Computed tomography 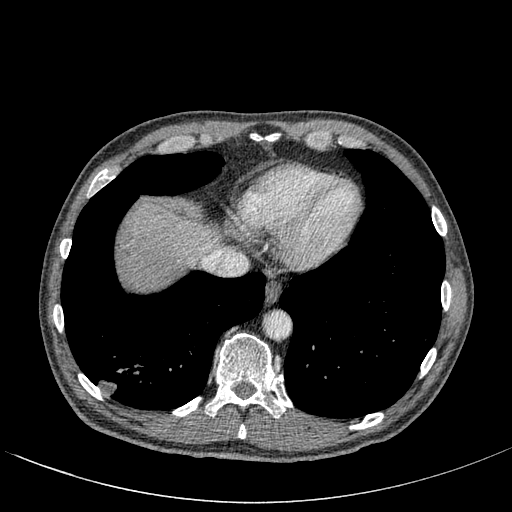
Liver: region(118, 200, 219, 289).